Slice index 60 | Field of view 437x437 mm | CT scan slice
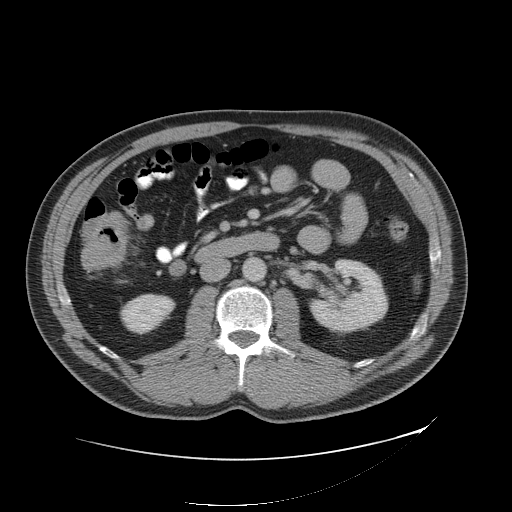

Annotated regions:
* colon tumor: (82, 212, 127, 270)